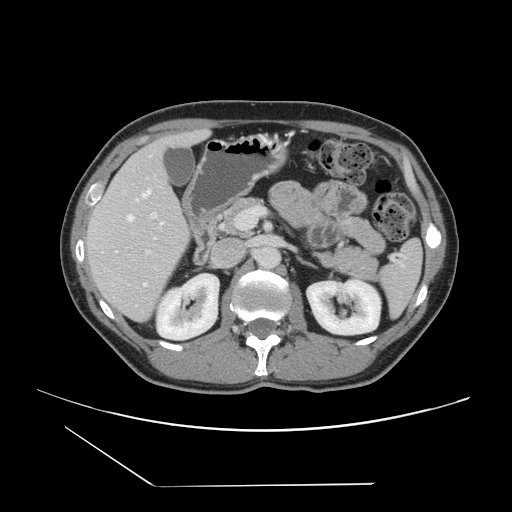

Abdomen, CT scan slice

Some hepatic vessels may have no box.
{
  "hepatic_vessel": [
    "[160, 224, 161, 228]"
  ]
}